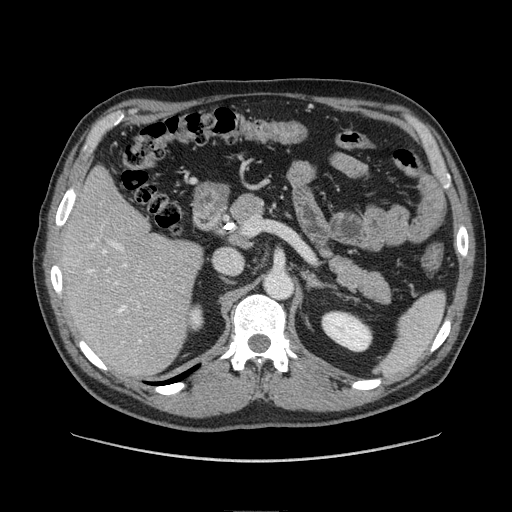 512x512; CT image

pancreas:
  - (x1=315, y1=241, x2=396, y2=309)
  - (x1=229, y1=190, x2=267, y2=233)